Slice 430 of 588; Chest; CT

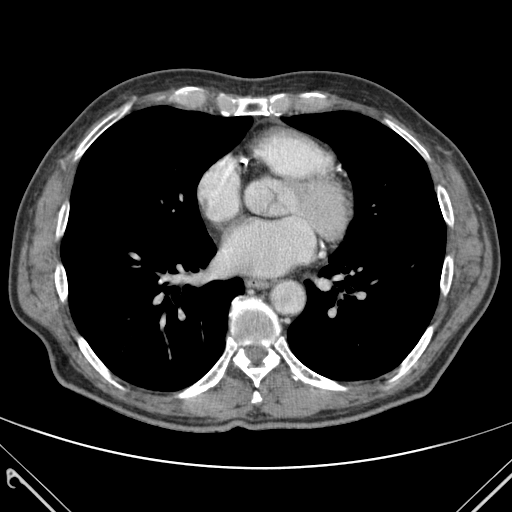

<segmentation>
  <bone>box=[56, 205, 68, 242]; box=[221, 94, 293, 115]; box=[174, 87, 198, 93]; box=[78, 338, 119, 386]; box=[179, 297, 345, 397]; box=[300, 93, 327, 98]; box=[76, 103, 133, 158]; box=[252, 392, 261, 402]; box=[384, 120, 428, 157]; box=[55, 259, 67, 300]; box=[440, 257, 452, 293]; box=[438, 187, 453, 224]; box=[393, 327, 432, 380]</bone>
  <lung>box=[61, 106, 252, 390]; box=[284, 111, 445, 380]</lung>
</segmentation>